CT slice. 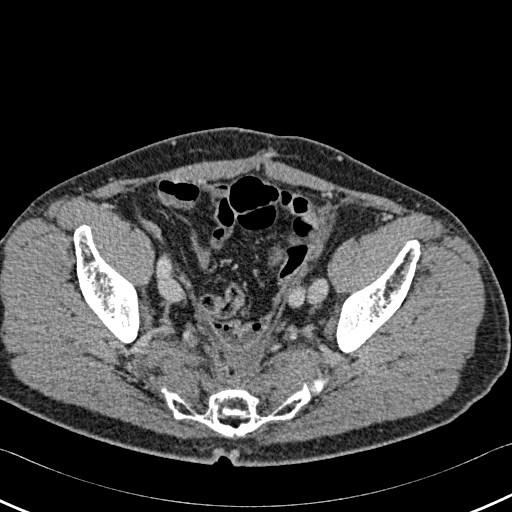

bone: 74, 225, 138, 343; 162, 381, 323, 436; 337, 240, 420, 352